CT slice | 512x512

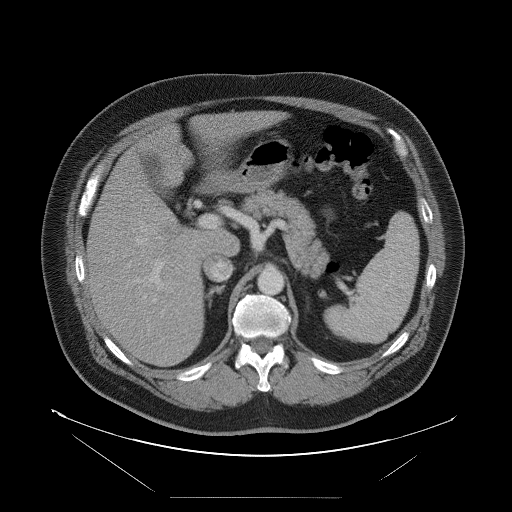

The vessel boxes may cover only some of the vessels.
Hepatic vessel: bounding box (left=140, top=227, right=145, bottom=231), (left=137, top=237, right=146, bottom=244), (left=134, top=278, right=139, bottom=281), (left=143, top=295, right=145, bottom=297), (left=156, top=237, right=161, bottom=238), (left=126, top=284, right=127, bottom=286), (left=161, top=309, right=164, bottom=316), (left=146, top=259, right=164, bottom=290).
Liver tumor: bounding box (left=163, top=226, right=177, bottom=237).